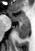
MRI slice. Image size 35x51.

The anterior hippocampus appears at 12:14:28:20. The posterior hippocampus is located at 16:21:29:39.